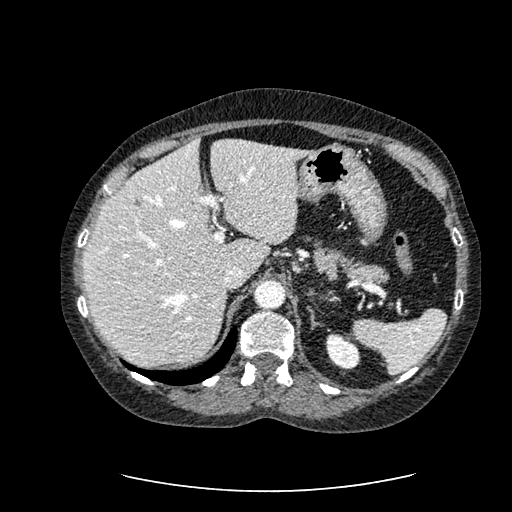 Abdomen. Computed tomography.
hepatic lesion: bbox(134, 197, 142, 208) | liver: bbox(83, 138, 313, 365) | kidney: bbox(327, 335, 359, 368)